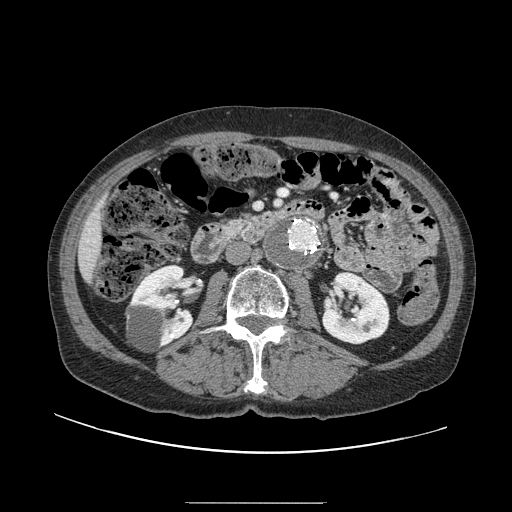 Computed tomography
pancreas:
  - box=[224, 215, 253, 238]